FLAIR MRI.
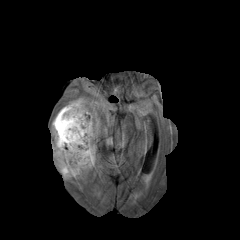
T1-weighted MR image.
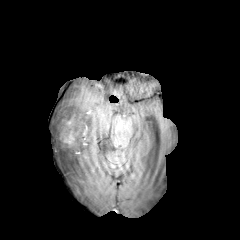
Post-contrast T1-weighted MR.
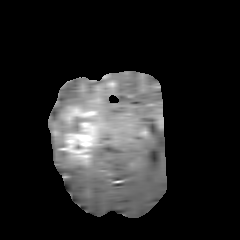
T2-weighted MR image.
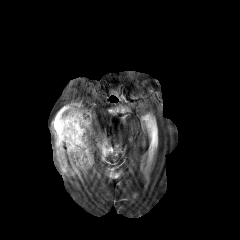
Head
non-enhancing tumor core: [54,137,67,162], [53,111,64,126] | enhancing tumor: [52,105,99,161] | edema: [51,140,96,179], [50,98,87,132]